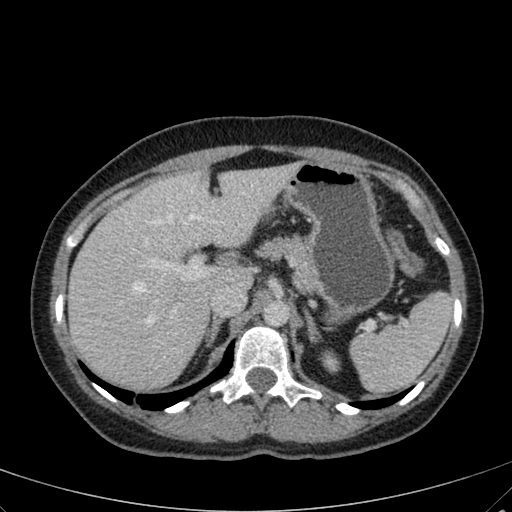

Image size 512x512 | Computed tomography

The hepatic lesion is bounded by 200,170,209,181. The liver lies within 67,164,298,386.